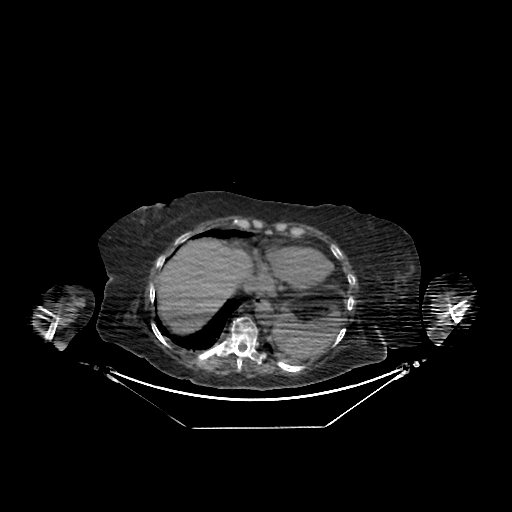
CT scan slice. Annotated regions:
- liver: bbox=[153, 237, 256, 334]